CT slice. Slice index 83.
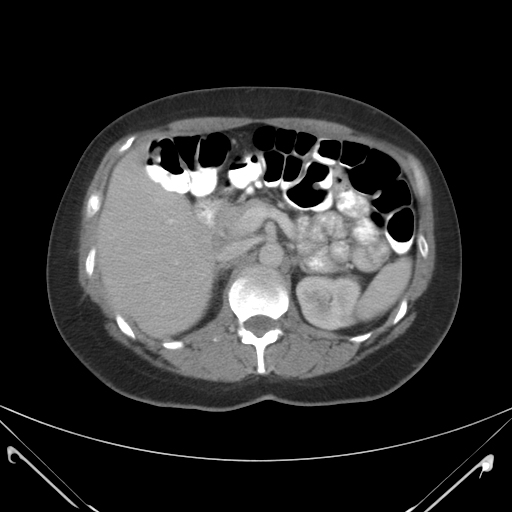

Spleen: 360,258,412,317.